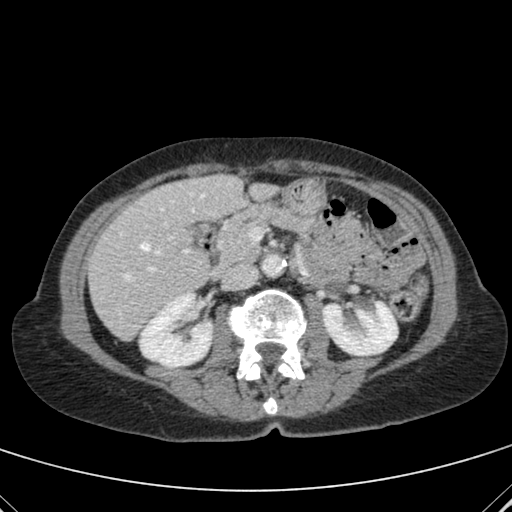
CT image, Liver

<segmentation>
  <liver>(89,175,272,338)</liver>
  <kidney>(324,302,396,354), (140,294,211,366)</kidney>
</segmentation>